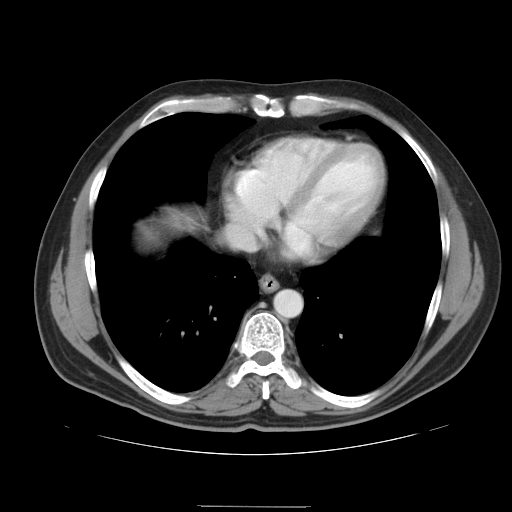 Computed tomography
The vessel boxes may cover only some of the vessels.
The hepatic vessel appears at x1=227 y1=220 x2=257 y2=249.